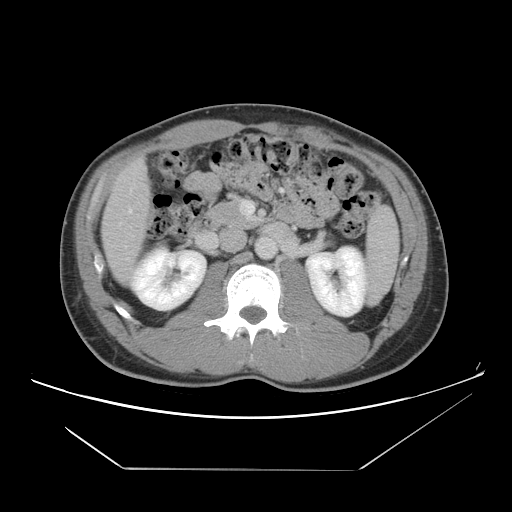
CT image.

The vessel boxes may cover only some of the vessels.
Hepatic vessel: region(125, 245, 126, 247); region(119, 223, 121, 225); region(129, 209, 131, 213).